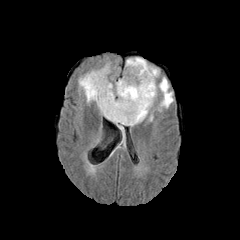
FLAIR MRI.
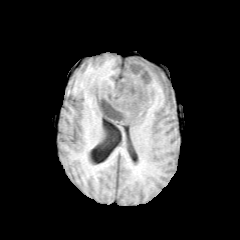
T1-weighted MRI.
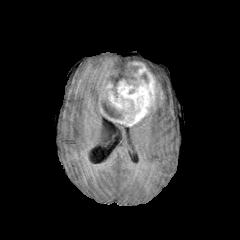
Post-contrast T1-weighted MR image of the same slice.
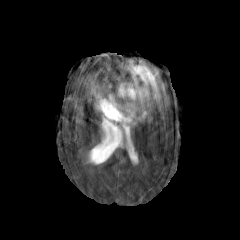
T2-weighted MRI.
The enhancing tumor is bounded by box=[99, 61, 163, 126]. 3 non-enhancing tumor core regions are located at box=[130, 63, 140, 72]; box=[141, 72, 148, 81]; box=[101, 101, 121, 118]. 4 edema regions are bounded by box=[130, 106, 153, 127]; box=[78, 63, 110, 114]; box=[118, 57, 173, 112]; box=[114, 122, 125, 147].